Computed tomography; Image width 421 mm

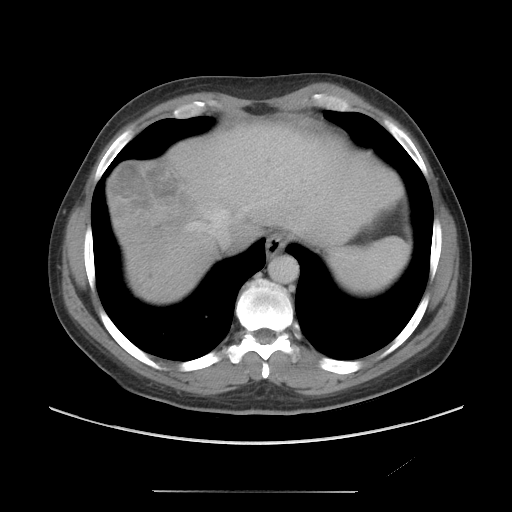

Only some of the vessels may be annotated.
The liver tumor is located at [111, 162, 195, 226]. 4 hepatic vessel regions are bounded by [243, 203, 253, 209], [187, 208, 227, 233], [238, 215, 240, 216], [272, 193, 282, 201].